FLAIR MRI.
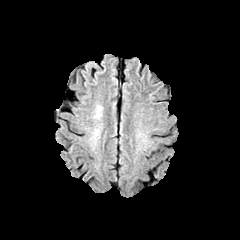
T1-weighted MRI.
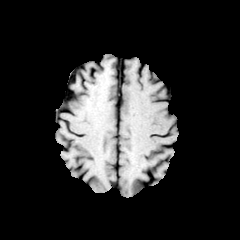
Post-contrast T1-weighted MR image.
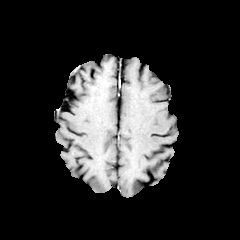
T2-weighted magnetic resonance.
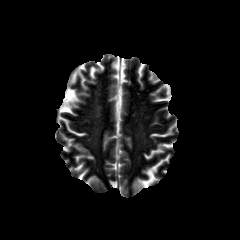
Image size 240x240; Brain
The edema is bounded by 95 105 102 118.